FLAIR MR.
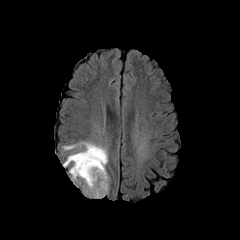
T1-weighted MR image.
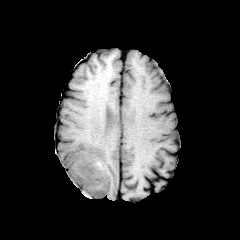
Post-contrast T1-weighted MR image.
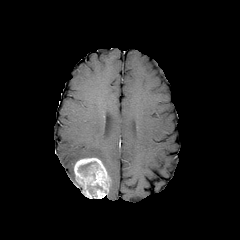
T2-weighted MR.
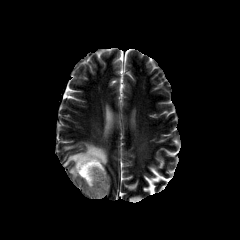
Head. 240x240.
<segmentation>
  <edema>(x1=62, y1=141, x2=108, y2=180)</edema>
  <enhancing_tumor>(x1=73, y1=157, x2=109, y2=198)</enhancing_tumor>
</segmentation>